Field of view 240x240 mm, Slice 105/155
FLAIR magnetic resonance.
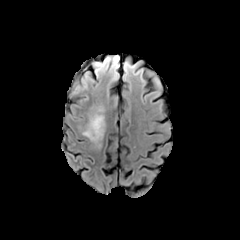
T1-weighted MR.
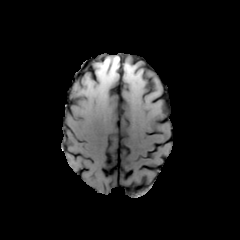
Post-contrast T1-weighted MR image.
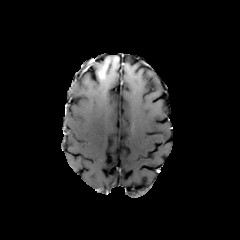
T2-weighted MR.
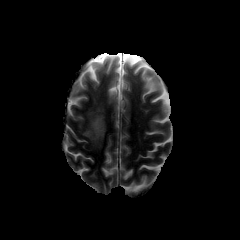
Edema = x1=122 y1=63 x2=132 y2=75, x1=106 y1=66 x2=118 y2=80, x1=82 y1=107 x2=105 y2=142.
Non-enhancing tumor core = x1=91 y1=58 x2=117 y2=73.